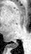

Medial temporal lobe | Magnetic resonance

posterior hippocampus: left=8, top=43, right=18, bottom=48